Field of view 344 mm wide, 0.80 mm slice spacing. CT slice. Lower abdomen.
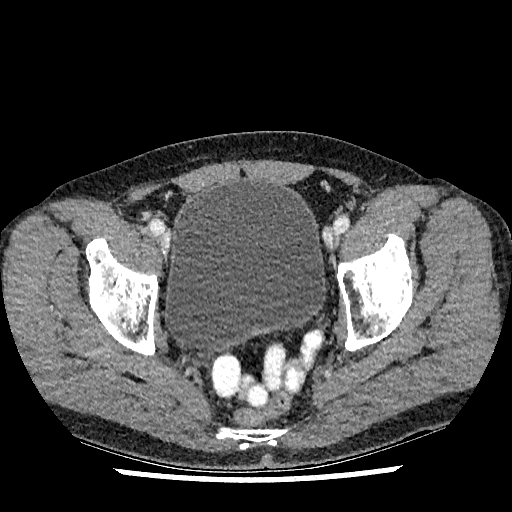

The urinary bladder appears at (165, 179, 326, 354).